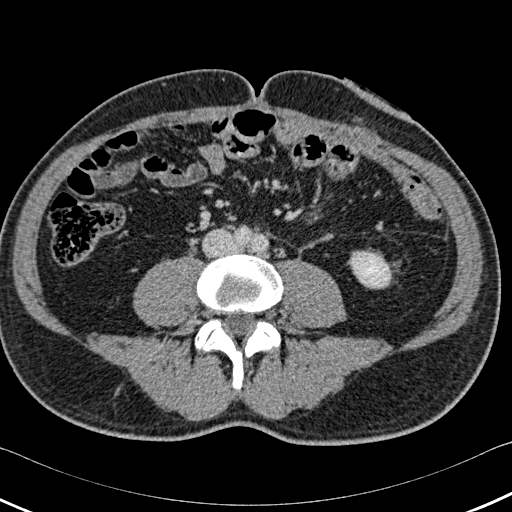 512x512. CT. 3 bone regions appear at <bbox>195, 320, 243, 389</bbox>, <bbox>245, 322, 280, 357</bbox>, <bbox>197, 254, 283, 311</bbox>. The kidney is bounded by <bbox>351, 252, 390, 287</bbox>.